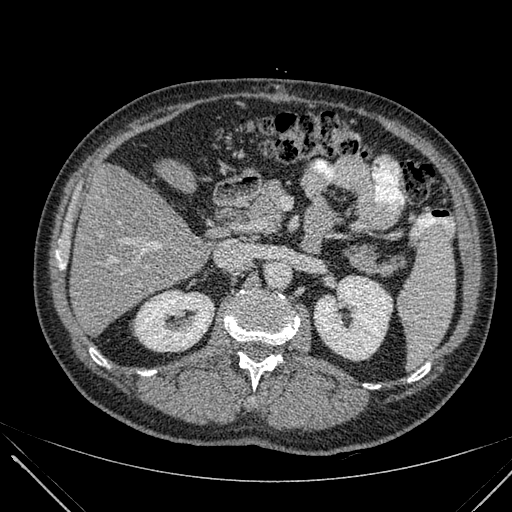

Liver. CT. 512x512.
• liver: 70:164:212:330, 152:159:197:193
• kidney: 135:291:213:351, 314:276:392:359